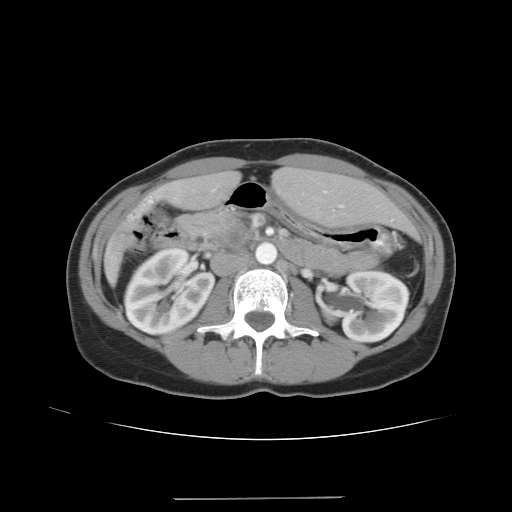

CT image
pancreas:
  - 194 210 251 251
  - 282 240 369 276
pancreatic_tumor:
  - 223 225 248 246